Head; 240x240 px
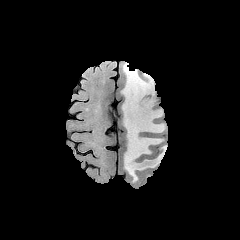
FLAIR MR.
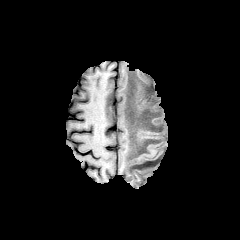
Same slice, T1-weighted MR image.
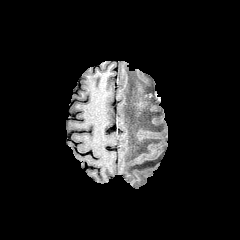
Post-contrast T1-weighted MR.
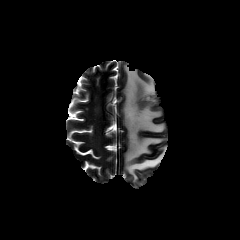
T2-weighted MR image.
<segmentation>
  <edema>region(122, 64, 163, 182)</edema>
</segmentation>